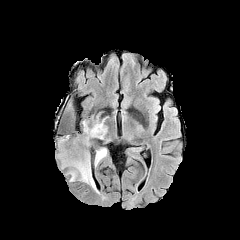
FLAIR magnetic resonance.
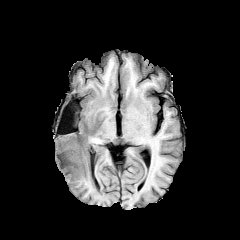
T1-weighted MRI of the same slice.
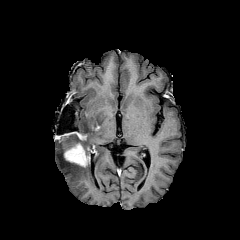
Post-contrast T1-weighted MR image of the same slice.
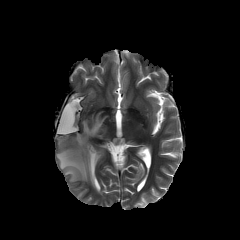
T2-weighted MRI.
Image size 240x240 | Brain
<segmentation>
  <edema>(x1=80, y1=115, x2=107, y2=145), (x1=58, y1=147, x2=106, y2=191)</edema>
  <enhancing_tumor>(x1=64, y1=143, x2=89, y2=166)</enhancing_tumor>
  <non-enhancing_tumor_core>(x1=55, y1=132, x2=96, y2=159)</non-enhancing_tumor_core>
</segmentation>